240x240, Field of view 240 mm wide, 1.00 mm slice spacing, Brain
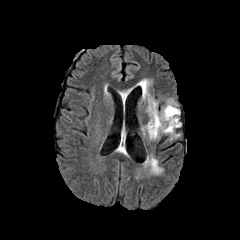
FLAIR MR.
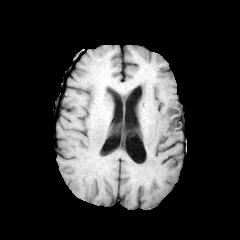
T1-weighted MR image.
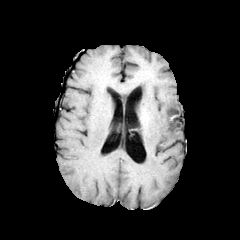
Post-contrast T1-weighted MR image of the same slice.
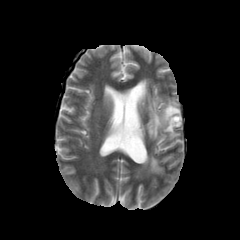
T2-weighted MRI.
Segmented structures:
- edema: box=[120, 89, 130, 103]; box=[138, 79, 181, 140]; box=[144, 156, 163, 174]
- non-enhancing tumor core: box=[170, 116, 179, 124]; box=[167, 108, 176, 115]